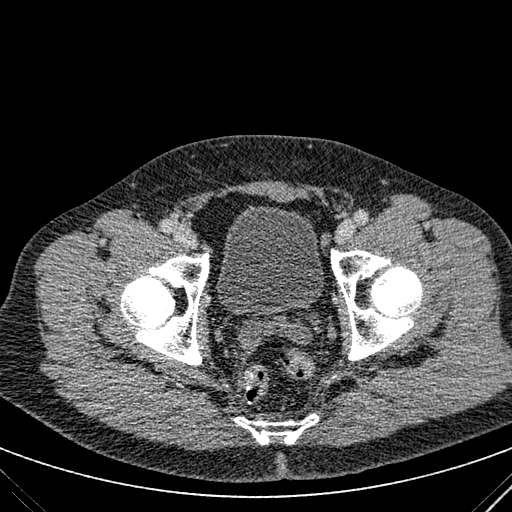 CT. 512x512.
Urinary bladder at <bbox>217, 204, 324, 316</bbox>.